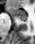
Hippocampus; MRI
posterior_hippocampus:
  - <bbox>20, 19, 26, 21</bbox>
anterior_hippocampus:
  - <bbox>9, 6, 27, 18</bbox>